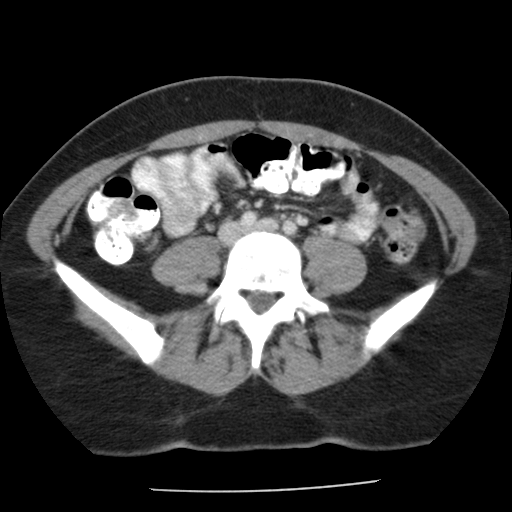
Computed tomography | 512x512
Colon tumor = 109, 200, 136, 219.